Field of view 369 mm wide, 0.80 mm slice spacing, Computed tomography 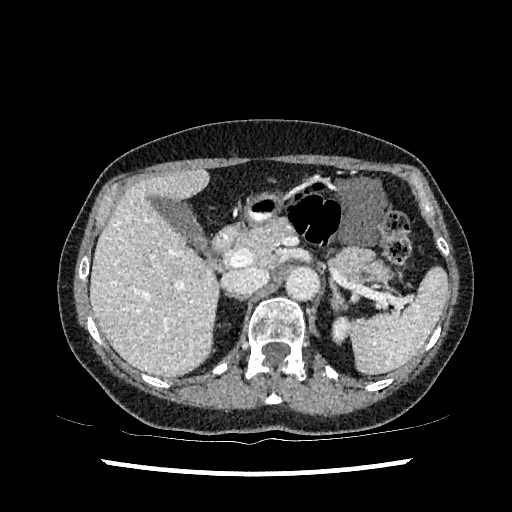
Segmented structures:
• liver: [91,169,218,376]
• kidney: [334,318,349,339]
• liver lesion: [144,255,149,266]